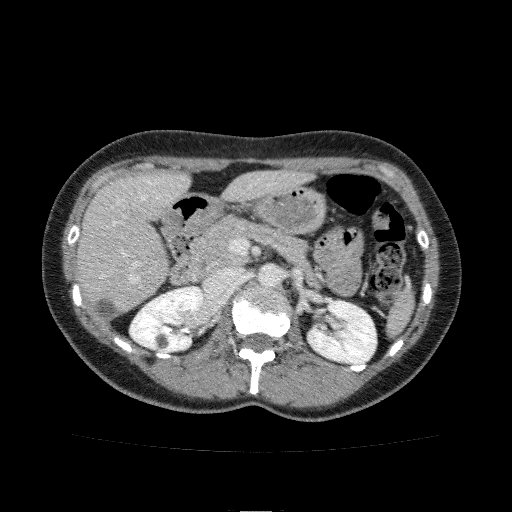 Liver, CT
2 liver regions are bounded by {"x1": 220, "y1": 171, "x2": 315, "y2": 201}, {"x1": 76, "y1": 171, "x2": 191, "y2": 312}. 2 kidney regions appear at {"x1": 308, "y1": 301, "x2": 376, "y2": 364}, {"x1": 130, "y1": 287, "x2": 203, "y2": 352}.